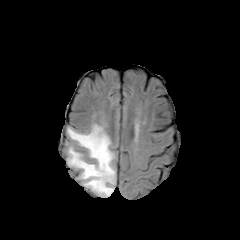
FLAIR magnetic resonance.
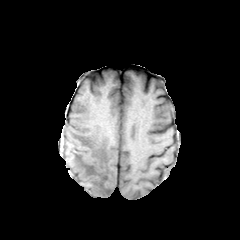
T1-weighted MR image.
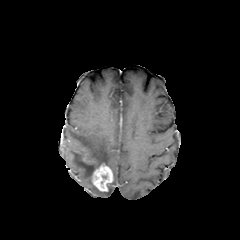
Same slice, post-contrast T1-weighted magnetic resonance.
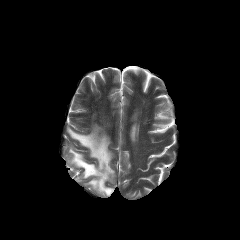
T2-weighted MR image of the same slice.
Image size 240x240
Findings:
- edema: <bbox>65, 124, 115, 196</bbox>
- enhancing tumor: <bbox>92, 163, 113, 191</bbox>
- non-enhancing tumor core: <bbox>86, 167, 97, 175</bbox>